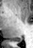 MRI; Hippocampus
The posterior hippocampus is located at <bbox>11, 38, 21, 42</bbox>.